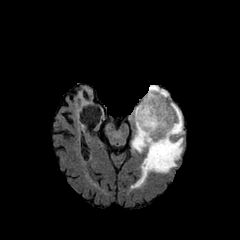
FLAIR MR image.
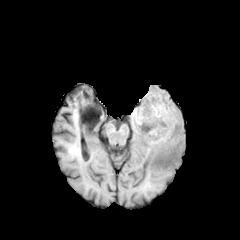
Same slice, T1-weighted MR image.
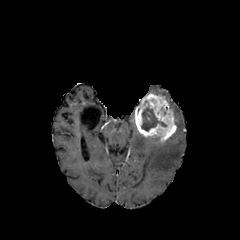
Post-contrast T1-weighted MR.
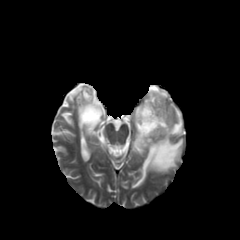
T2-weighted MR.
Non-enhancing tumor core: (141,108,166,130).
Edema: (148,85,169,99), (131,101,184,188).
Enhancing tumor: (134,92,176,142).